FLAIR MR image.
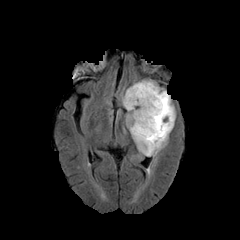
T1-weighted MRI.
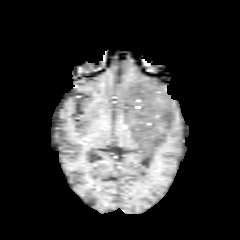
Post-contrast T1-weighted MR image.
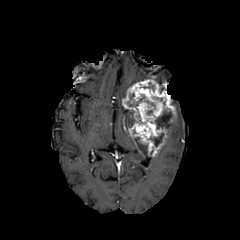
T2-weighted MR image.
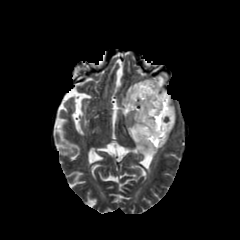
Brain.
3 non-enhancing tumor core regions are bounded by 129, 94, 144, 107; 154, 111, 172, 129; 150, 133, 163, 146. The enhancing tumor is located at 122, 79, 175, 154. 2 edema regions appear at 124, 109, 176, 161; 119, 80, 143, 103.